FLAIR MR image.
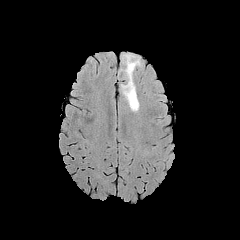
T1-weighted MR image.
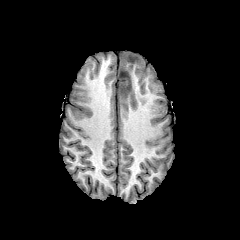
Post-contrast T1-weighted MRI.
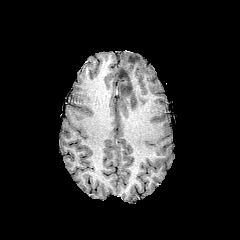
T2-weighted MR.
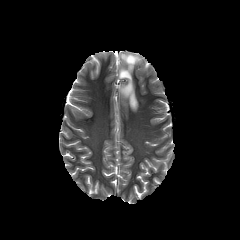
240x240 px, Brain
Non-enhancing tumor core — <box>122,85,131,94</box>, <box>120,70,129,79</box>.
Edema — <box>119,52,142,111</box>.